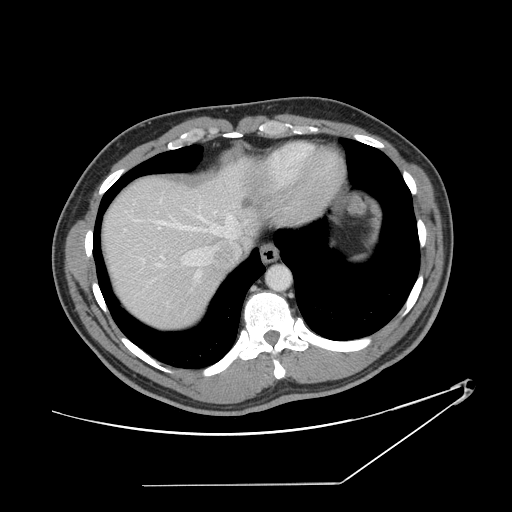

Computed tomography

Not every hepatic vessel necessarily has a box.
Annotated regions:
- liver tumor: bbox=[241, 196, 253, 211]
- hepatic vessel: bbox=[197, 214, 236, 236]; bbox=[141, 258, 144, 261]; bbox=[155, 220, 167, 228]; bbox=[172, 221, 196, 229]; bbox=[228, 215, 237, 223]; bbox=[207, 248, 213, 254]; bbox=[156, 264, 160, 265]; bbox=[133, 219, 136, 220]; bbox=[184, 249, 205, 278]; bbox=[214, 210, 215, 213]; bbox=[161, 257, 163, 258]